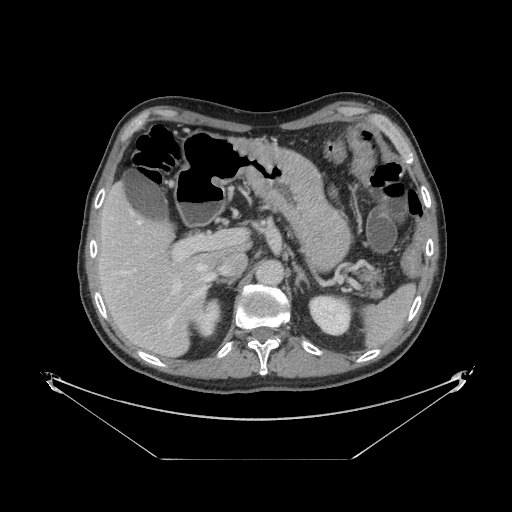

CT scan slice; 512x512
Segmented structures:
* pancreas: box=[354, 267, 386, 299]